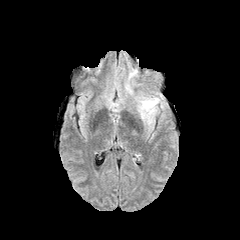
FLAIR MR image.
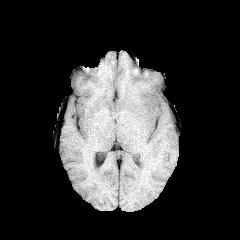
Same slice, T1-weighted magnetic resonance.
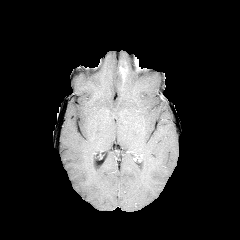
Post-contrast T1-weighted MR of the same slice.
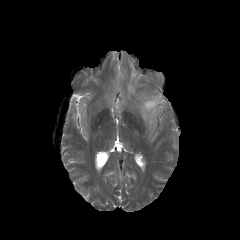
T2-weighted magnetic resonance.
Segmented structures:
* edema: [126,82,134,94], [128,65,136,78], [135,94,161,126]